Slice 58/85 | CT slice

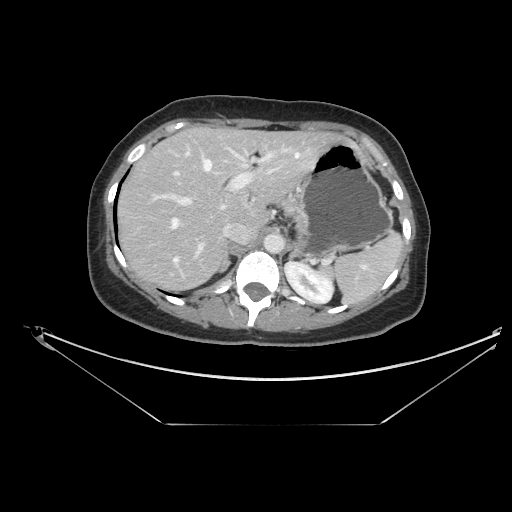
The pancreas is located at (x1=282, y1=199, x2=304, y2=222).